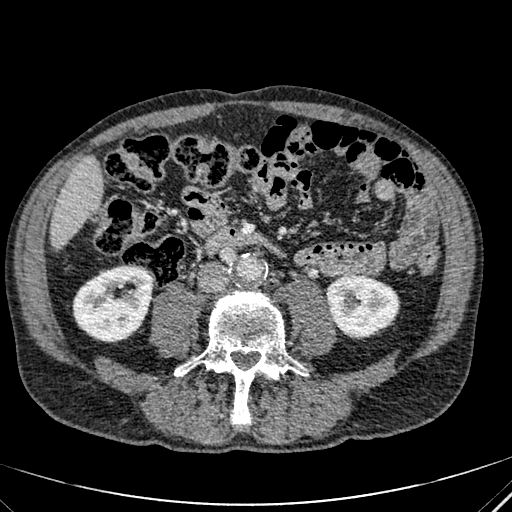

Liver; Computed tomography
The liver is at <box>51,157,102,246</box>. 2 kidney regions are bounded by <box>327,276,397,336</box>, <box>74,267,152,340</box>.